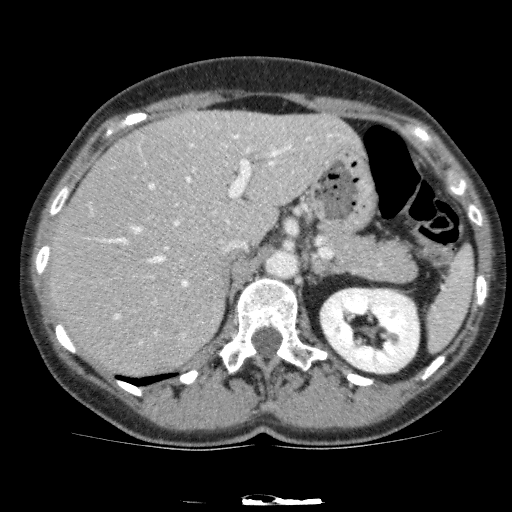
512x512 | Liver | CT image

<segmentation>
  <liver>48, 110, 365, 375</liver>
  <focal_liver_lesion>169, 329, 182, 346</focal_liver_lesion>
  <kidney>321, 289, 418, 372</kidney>
</segmentation>